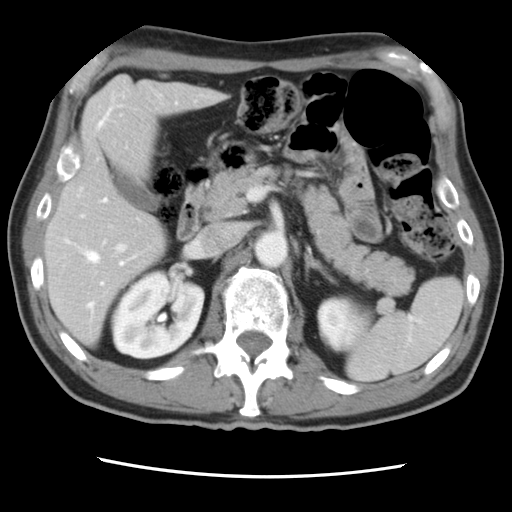
Image size 512x512, CT image

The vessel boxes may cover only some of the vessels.
Hepatic vessel = <box>117,244,125,250</box>, <box>82,215,84,216</box>, <box>99,106,113,126</box>, <box>88,302,93,316</box>, <box>85,251,99,261</box>, <box>80,187,82,190</box>, <box>101,282,103,284</box>, <box>104,241,105,243</box>, <box>104,198,106,200</box>, <box>120,261,123,264</box>, <box>65,240,69,242</box>, <box>78,194,80,196</box>.